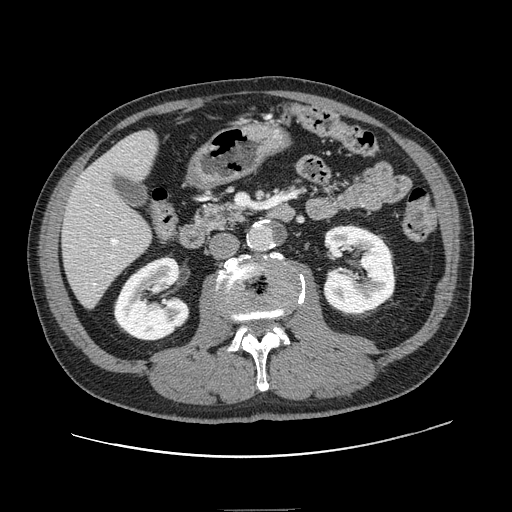

Computed tomography. Pancreas at rect(193, 201, 252, 231).